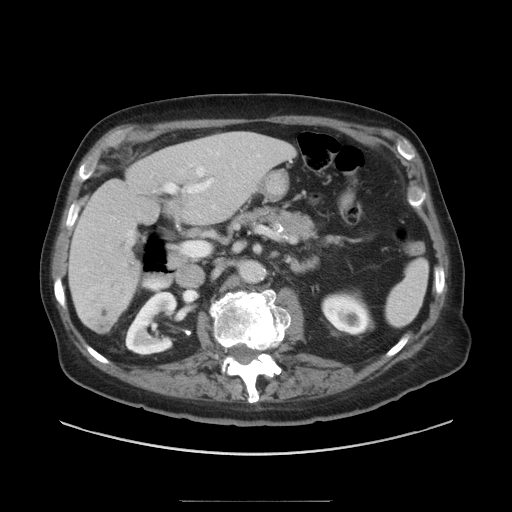
Computed tomography. Liver.

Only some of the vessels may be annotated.
<segmentation>
  <liver_tumor>91 302 114 328</liver_tumor>
  <hepatic_vessel>126 230 132 241, 217 152 219 155, 181 179 213 193, 209 150 210 151, 197 167 205 176, 112 217 114 218, 159 182 178 192, 182 241 208 256</hepatic_vessel>
</segmentation>